Head.
FLAIR MRI.
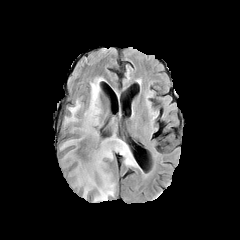
T1-weighted MR image.
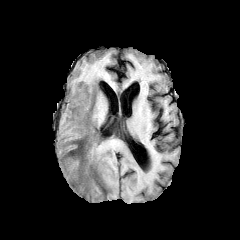
Post-contrast T1-weighted MRI.
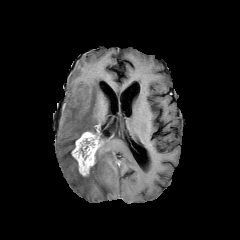
T2-weighted MR.
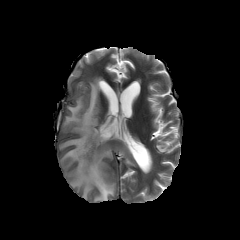
{
  "edema": [
    "[60, 139, 77, 149]",
    "[64, 77, 104, 137]",
    "[64, 123, 133, 202]"
  ],
  "non-enhancing_tumor_core": [
    "[78, 138, 97, 159]",
    "[87, 157, 95, 175]"
  ],
  "enhancing_tumor": [
    "[72, 129, 101, 175]"
  ]
}